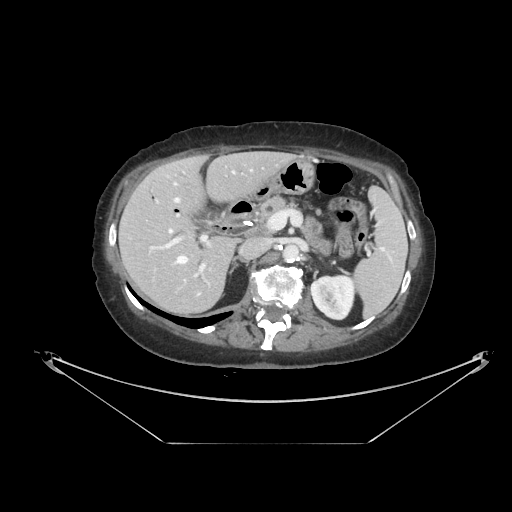 CT slice
Pancreas — (x1=260, y1=197, x2=288, y2=223).